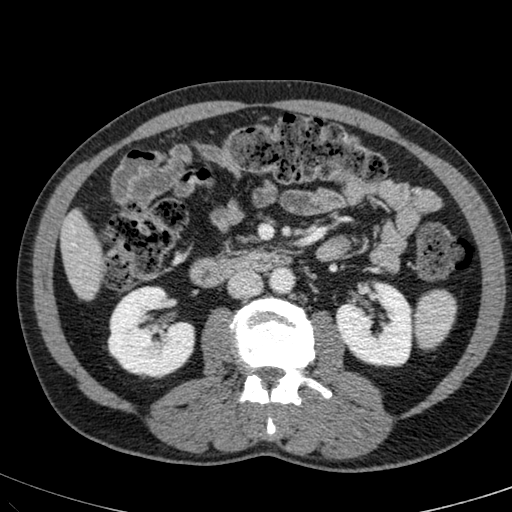
CT scan slice
- kidney: bbox(337, 284, 410, 364); bbox(109, 288, 193, 375)
- liver: bbox(61, 211, 101, 297)